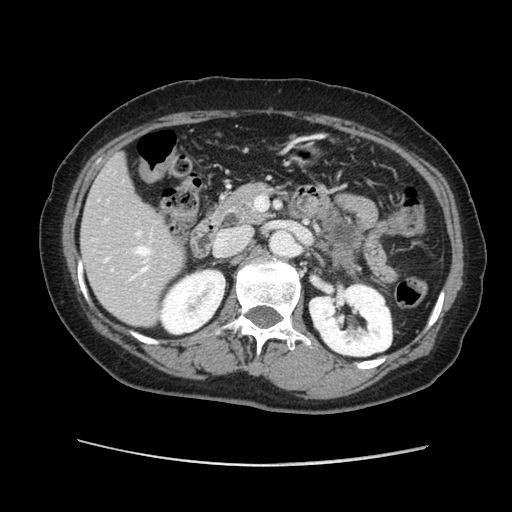

CT image. Abdomen.

The pancreatic tumor is at x1=330 y1=220 x2=361 y2=249. The pancreas is located at x1=212 y1=182 x2=365 y2=280.